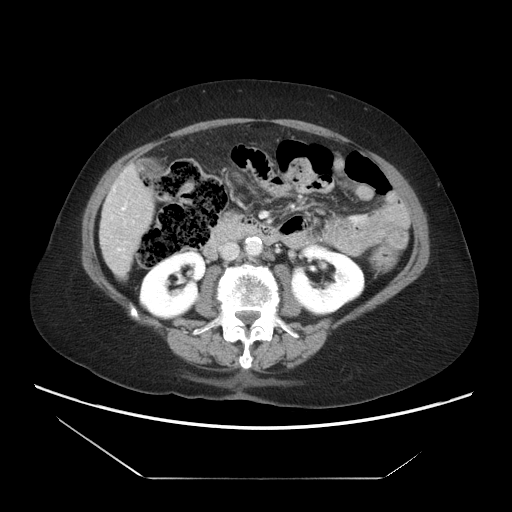

CT slice
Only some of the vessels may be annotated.
3 hepatic vessel regions are located at left=122, top=204, right=125, bottom=209; left=113, top=188, right=115, bottom=190; left=118, top=248, right=119, bottom=250.